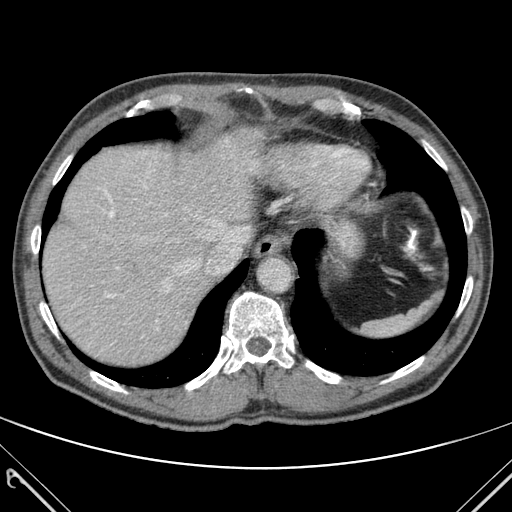 CT image

Segmented structures:
• liver: x1=43, y1=129, x2=265, y2=365
• bone: x1=40, y1=302, x2=57, y2=336; x1=386, y1=357, x2=423, y2=381; x1=186, y1=292, x2=293, y2=390; x1=462, y1=208, x2=472, y2=232; x1=31, y1=226, x2=40, y2=253; x1=53, y1=156, x2=71, y2=184; x1=90, y1=372, x2=126, y2=392; x1=457, y1=277, x2=472, y2=315; x1=425, y1=143, x2=446, y2=168; x1=306, y1=361, x2=340, y2=383
• lung: x1=42, y1=112, x2=177, y2=237; x1=291, y1=119, x2=466, y2=375; x1=76, y1=259, x2=248, y2=387